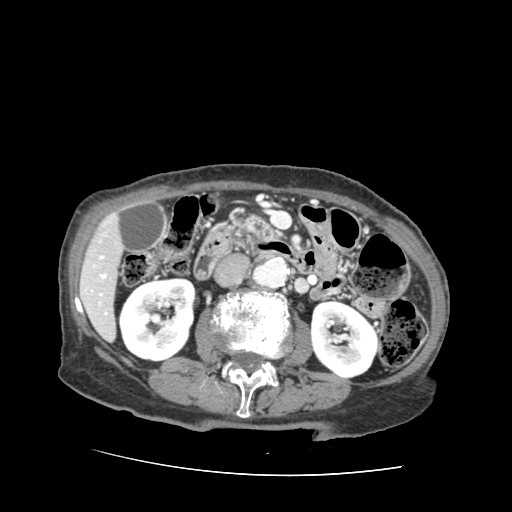

CT image
* pancreas: [228, 209, 276, 241]